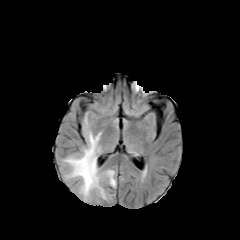
FLAIR magnetic resonance.
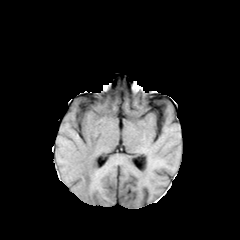
T1-weighted MRI.
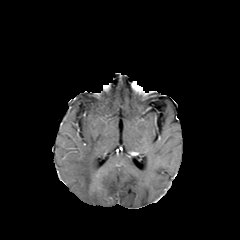
Post-contrast T1-weighted MR image of the same slice.
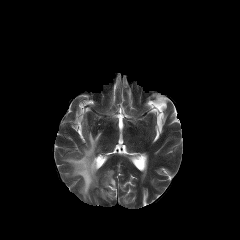
T2-weighted MRI.
Head.
{"edema": ["[x1=62, y1=132, x2=116, y2=200]"]}